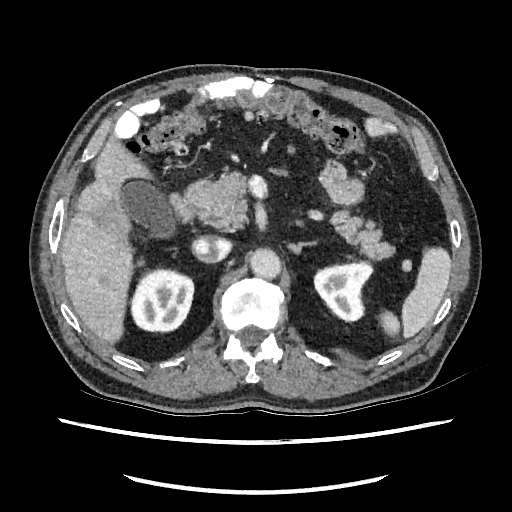 CT | Image size 512x512

Liver at bbox=[63, 140, 147, 342].
Hepatic lesion at bbox=[93, 200, 129, 238]; bbox=[99, 277, 108, 285].
Kidney at bbox=[130, 269, 193, 332]; bbox=[314, 261, 373, 321].